FLAIR MR.
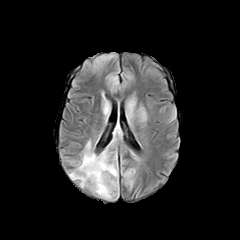
T1-weighted magnetic resonance.
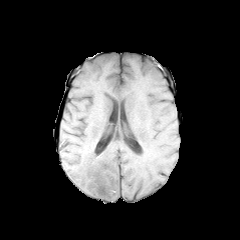
Post-contrast T1-weighted magnetic resonance.
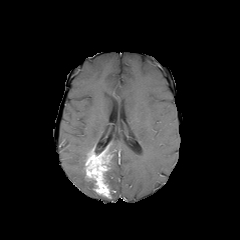
T2-weighted MR.
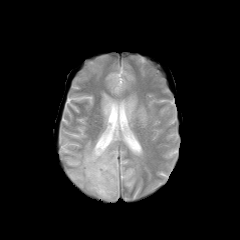
Brain
enhancing tumor: (84,148,111,197) | non-enhancing tumor core: (104,169,115,198) | edema: (126,100,133,117), (109,124,122,147), (69,140,94,193), (107,149,119,195)